FLAIR MR image.
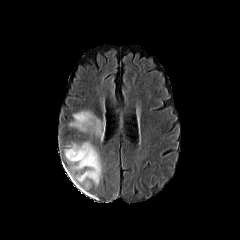
T1-weighted MR image.
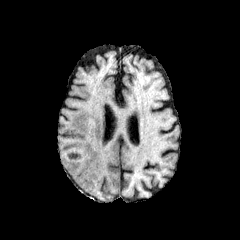
Post-contrast T1-weighted magnetic resonance.
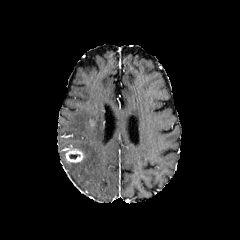
T2-weighted MRI.
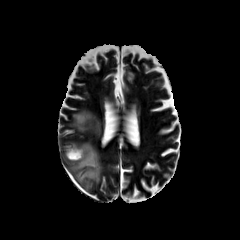
240x240 px
The edema is bounded by rect(68, 109, 105, 190). The enhancing tumor is bounded by rect(65, 148, 84, 162).